MR, Medial temporal lobe, Slice 10/42

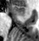
anterior_hippocampus:
  - [12,5,25,15]